Slice 39 of 77 | 512x512 | CT scan slice | Field of view 380 mm wide, 2.50 mm slice spacing

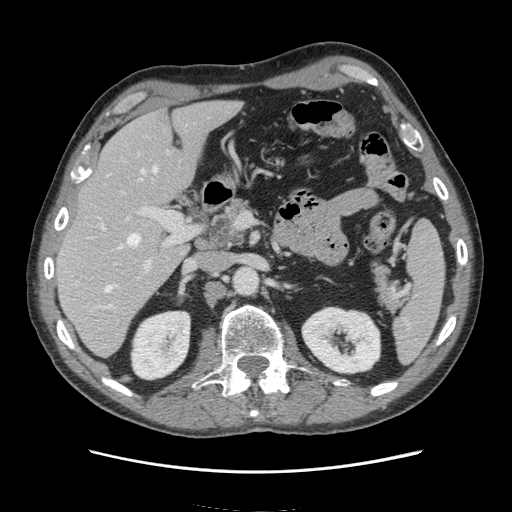 Spleen = x1=393 y1=222 x2=444 y2=362.